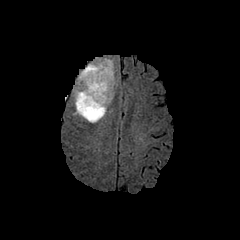
FLAIR MR.
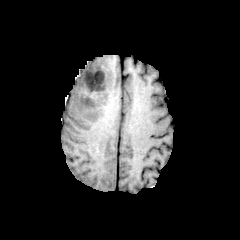
Same slice, T1-weighted MR image.
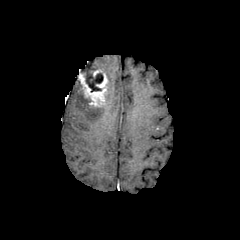
Post-contrast T1-weighted MR image.
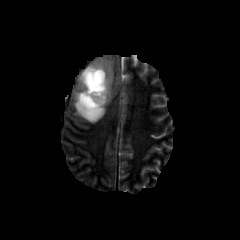
T2-weighted MRI.
Edema = 73 60 113 123.
Enhancing tumor = 78 67 108 107.
Non-enhancing tumor core = 86 73 103 91.